240x240
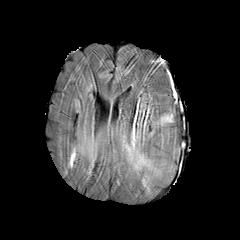
FLAIR MRI.
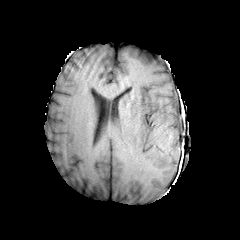
T1-weighted magnetic resonance of the same slice.
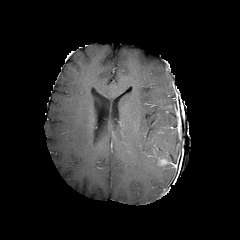
Same slice, post-contrast T1-weighted MR image.
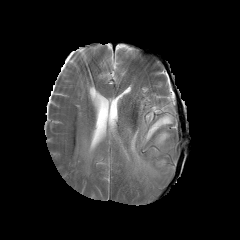
T2-weighted MR image.
Edema at (129, 112, 173, 165).